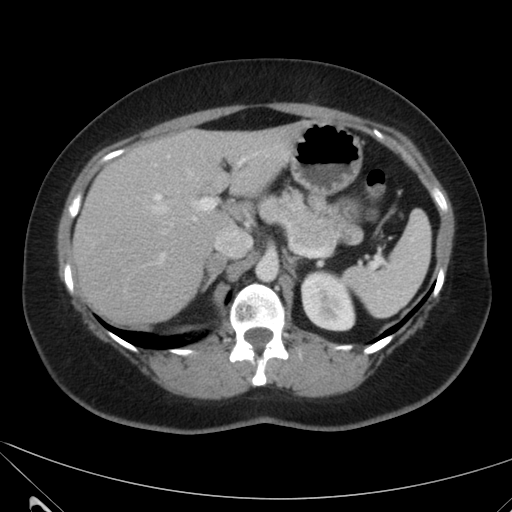
CT
The kidney is located at (left=302, top=274, right=353, bottom=329). The liver appears at (left=72, top=127, right=296, bottom=322).